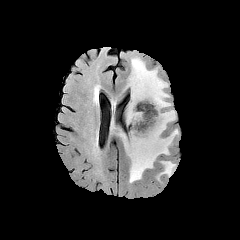
FLAIR magnetic resonance.
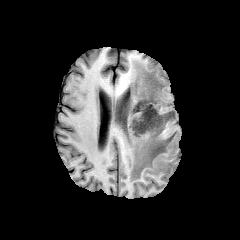
T1-weighted MR image.
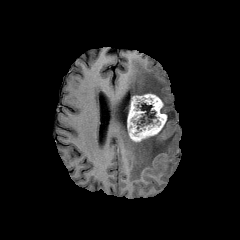
Same slice, post-contrast T1-weighted MR image.
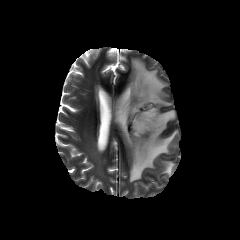
T2-weighted MR of the same slice.
The enhancing tumor appears at [127,94,167,141]. 4 non-enhancing tumor core regions are bounded by [127,100,156,135], [149,143,165,158], [136,90,157,95], [158,108,169,133]. The edema lies within [124,58,178,182].